FLAIR MR.
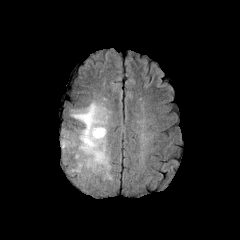
T1-weighted magnetic resonance.
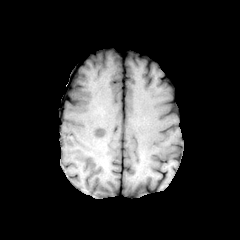
Post-contrast T1-weighted MR image.
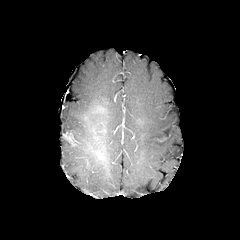
T2-weighted MR image.
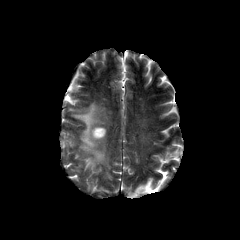
Non-enhancing tumor core at 94:126:104:135, 86:158:93:165.
Edema at 62:98:111:179.